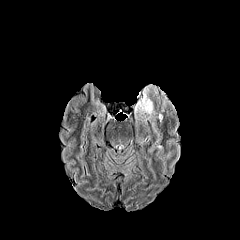
FLAIR MR image.
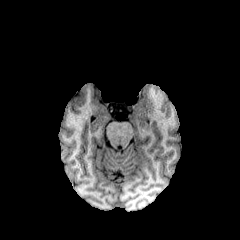
T1-weighted magnetic resonance of the same slice.
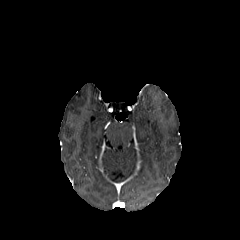
Post-contrast T1-weighted MRI of the same slice.
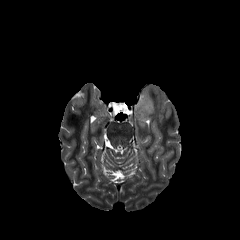
T2-weighted MR image of the same slice.
Brain
The edema is located at {"x1": 133, "y1": 85, "x2": 154, "y2": 136}.